FLAIR MR.
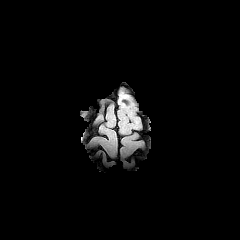
T1-weighted magnetic resonance.
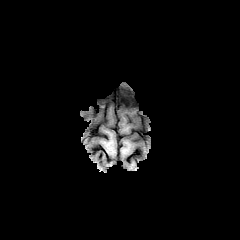
Post-contrast T1-weighted MRI.
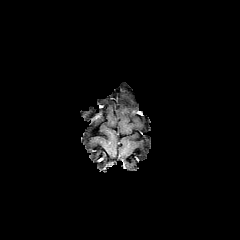
T2-weighted magnetic resonance.
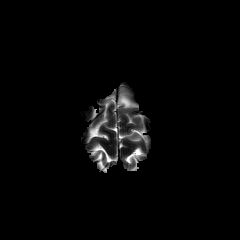
Findings:
* edema: (x1=119, y1=92, x2=133, y2=109)